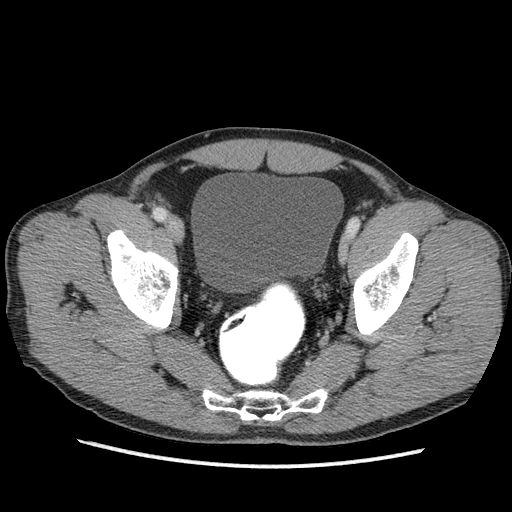
CT scan slice.
Urinary bladder: bounding box 191,170,343,291.